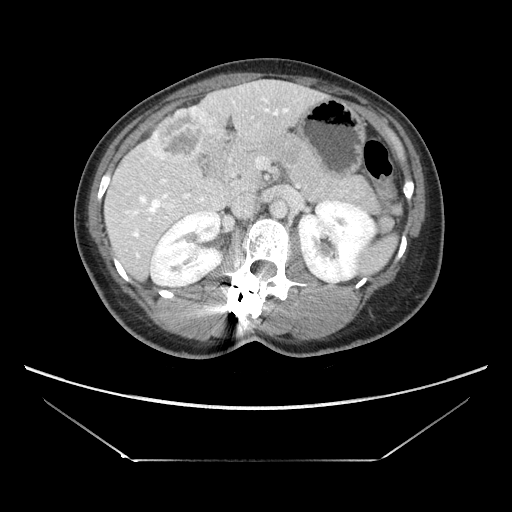 Liver, CT scan slice
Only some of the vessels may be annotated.
The liver tumor is at <box>148,103,209,164</box>.